Slice 438/756, Computed tomography, 512x512 px, Abdomen 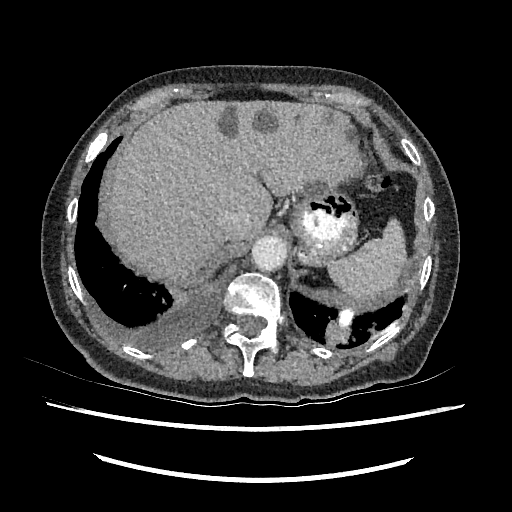
5 liver lesion regions are located at [x1=253, y1=108, x2=277, y2=131], [x1=305, y1=181, x2=327, y2=195], [x1=346, y1=129, x2=356, y2=143], [x1=326, y1=110, x2=332, y2=120], [x1=220, y1=106, x2=238, y2=137]. The liver is located at [x1=108, y1=101, x2=363, y2=280].